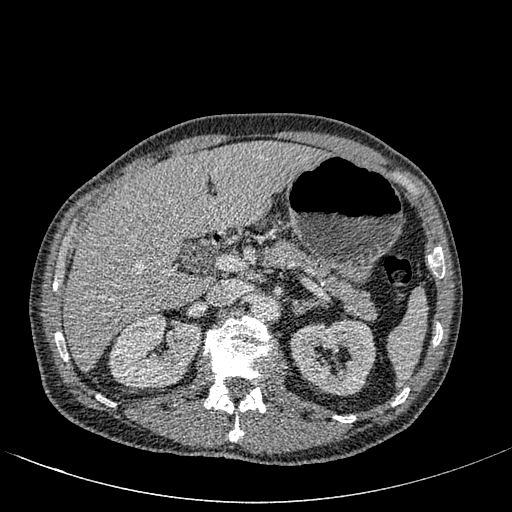 Computed tomography, Liver

Liver: 64:142:324:372.
Kidney: 109:314:201:387, 291:320:375:395.